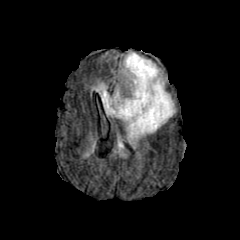
FLAIR magnetic resonance.
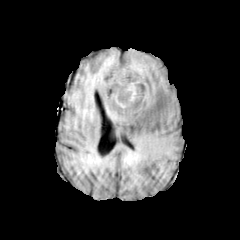
Same slice, T1-weighted MR image.
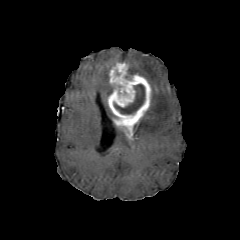
Post-contrast T1-weighted MRI.
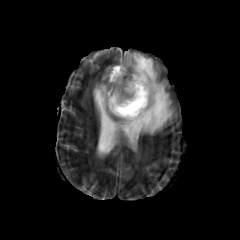
T2-weighted MRI of the same slice.
Brain; 240x240 px
2 edema regions are bounded by <bbox>93, 83, 116, 117</bbox>, <bbox>123, 52, 175, 139</bbox>. The enhancing tumor is at <bbox>107, 62, 151, 125</bbox>. The non-enhancing tumor core is bounded by <bbox>114, 84, 145, 114</bbox>.